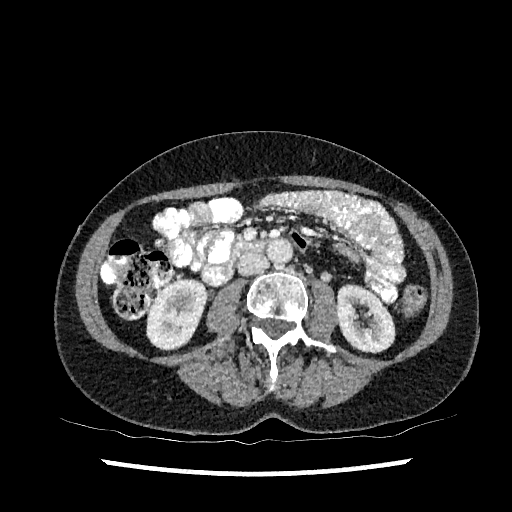
512x512. Computed tomography.
• kidney: left=147, top=280, right=206, bottom=348; left=337, top=286, right=394, bottom=351